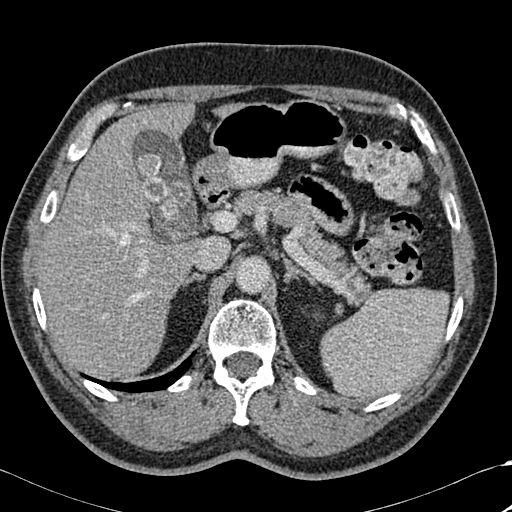

CT slice
Bone: left=84, top=380, right=115, bottom=400; left=169, top=376, right=190, bottom=391; left=445, top=195, right=459, bottom=229; left=295, top=378, right=315, bottom=394; left=447, top=298, right=462, bottom=338; left=366, top=393, right=399, bottom=411; left=33, top=289, right=45, bottom=328; left=208, top=300, right=275, bottom=424; left=69, top=118, right=95, bottom=159; left=41, top=192, right=56, bottom=222.
Liver: left=39, top=106, right=194, bottom=380.
Lung: left=81, top=351, right=195, bottom=392.